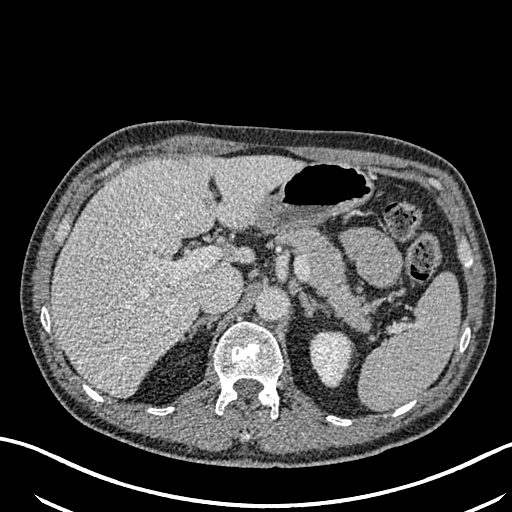

Liver, CT image
The liver lies within 52, 155, 303, 396. The kidney lies within 311, 333, 349, 385. 2 liver lesion regions are located at 149, 289, 155, 300; 203, 197, 214, 209.